FLAIR MRI.
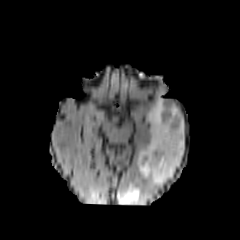
T1-weighted MR.
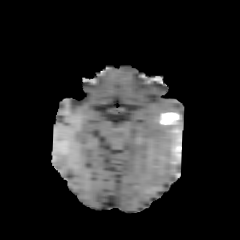
Post-contrast T1-weighted MR image.
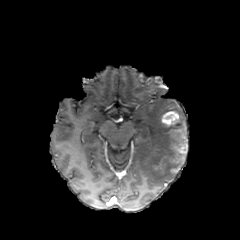
T2-weighted magnetic resonance.
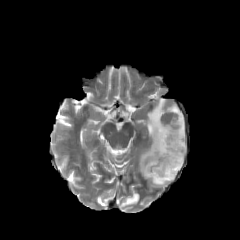
240x240
<segmentation>
  <non-enhancing_tumor_core>box(171, 148, 182, 164); box(169, 120, 184, 147)</non-enhancing_tumor_core>
  <enhancing_tumor>box(162, 111, 180, 125)</enhancing_tumor>
  <edema>box(136, 92, 187, 185); box(122, 193, 139, 204)</edema>
</segmentation>